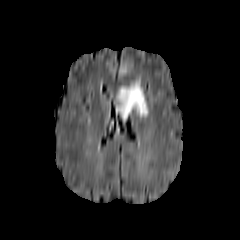
FLAIR MR image.
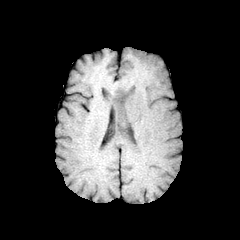
Same slice, T1-weighted MR.
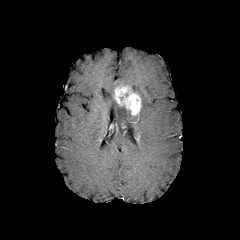
Same slice, post-contrast T1-weighted magnetic resonance.
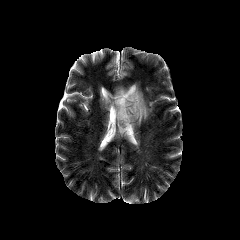
T2-weighted MR image.
Brain
The enhancing tumor is located at left=115, top=86, right=141, bottom=115. 2 edema regions are bounded by left=116, top=106, right=132, bottom=122; left=128, top=82, right=149, bottom=119.